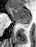

MRI, Medial temporal lobe
posterior_hippocampus:
  - <box>19,22,29,24</box>
  - <box>25,26,27,27</box>
anterior_hippocampus:
  - <box>8,7,31,21</box>